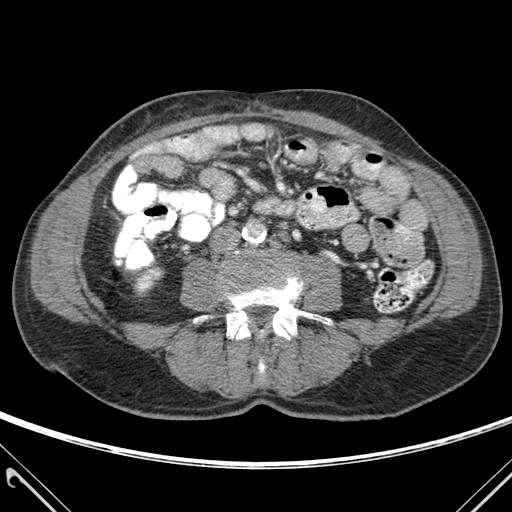
Abdomen, CT

{"kidney": ["<box>138,275,151,288</box>"], "bone": ["<box>259,361,264,373</box>", "<box>224,260,320,338</box>"]}